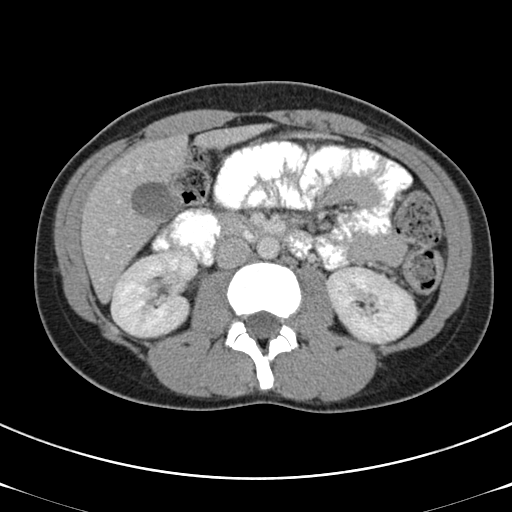
512x512. CT.
The colon tumor is at (403, 251, 443, 295).